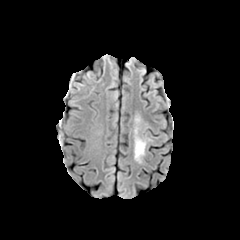
FLAIR MR.
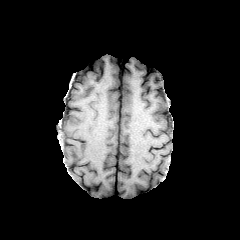
T1-weighted magnetic resonance.
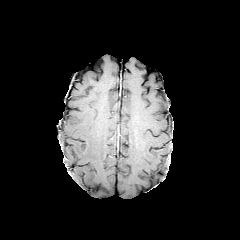
Same slice, post-contrast T1-weighted MR.
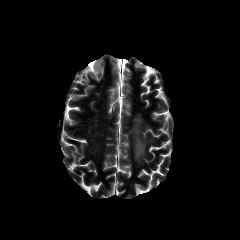
T2-weighted magnetic resonance.
Annotated regions:
* edema: x1=134, y1=115, x2=146, y2=163